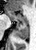 MR. Hippocampus.

- posterior hippocampus: 15, 23, 29, 39
- anterior hippocampus: 5, 10, 28, 22